CT scan slice 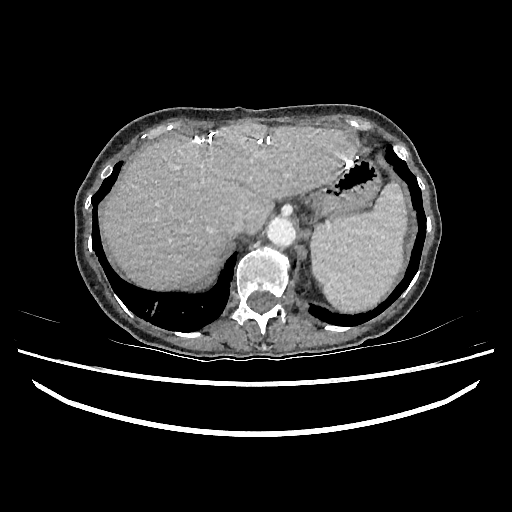 liver:
  - rect(105, 123, 354, 287)